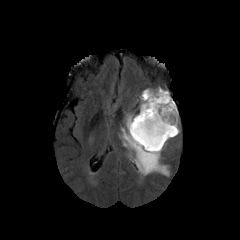
FLAIR MR image.
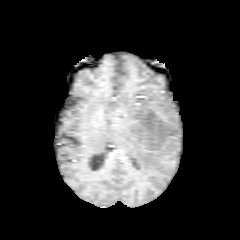
T1-weighted magnetic resonance.
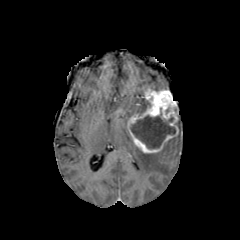
Post-contrast T1-weighted MRI.
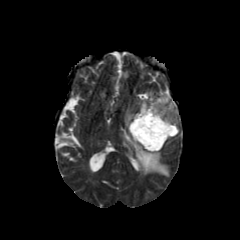
Same slice, T2-weighted MR image.
240x240 px
Edema at 138,100,146,112; 121,128,169,176.
Enhancing tumor at 127,88,179,153.
Non-enhancing tumor core at 131,115,176,148.